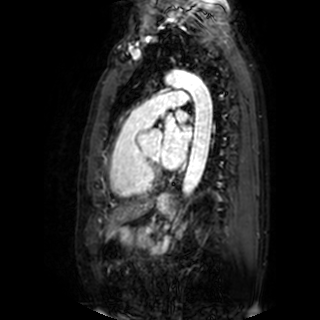
320x320, Heart, MRI slice
Left atrium: 160:111:191:168.